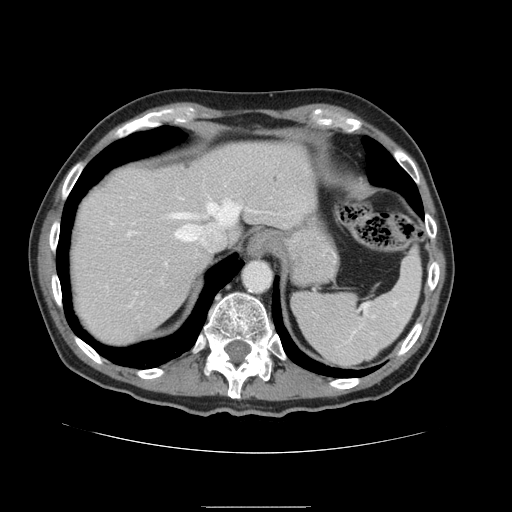 CT slice | Liver

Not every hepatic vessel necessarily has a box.
Hepatic vessel = x1=171 y1=202 x2=240 y2=251, x1=129 y1=232 x2=130 y2=234.